240x240 px. Slice 55 of 155. Brain.
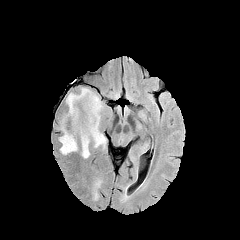
FLAIR MRI.
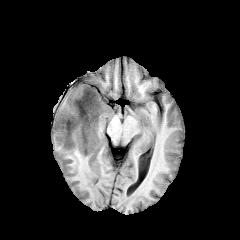
T1-weighted MR of the same slice.
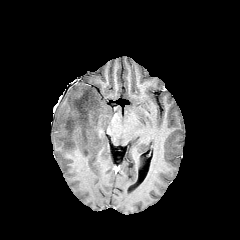
Same slice, post-contrast T1-weighted MR.
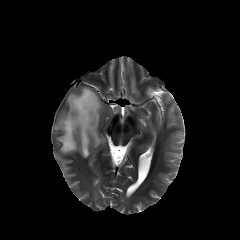
T2-weighted magnetic resonance.
Non-enhancing tumor core: bounding box [x1=65, y1=90, x2=97, y2=139].
Edema: bounding box [x1=58, y1=87, x2=107, y2=158].